FLAIR MR image.
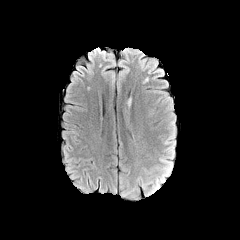
T1-weighted MR image.
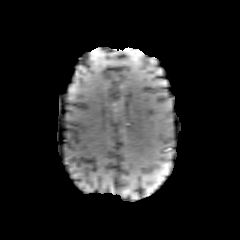
Post-contrast T1-weighted MR image.
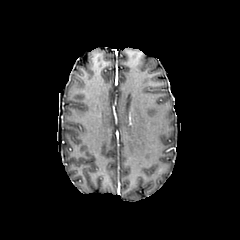
T2-weighted MRI.
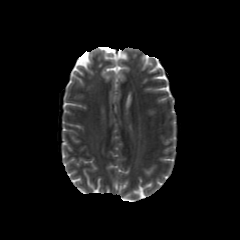
Head
edema: <bbox>168, 117, 176, 140</bbox>